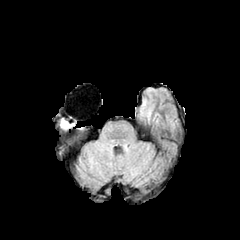
FLAIR MRI.
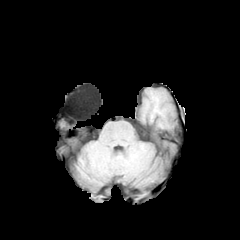
T1-weighted MR image of the same slice.
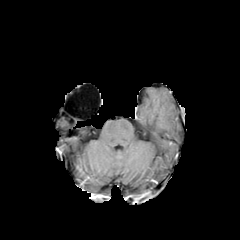
Post-contrast T1-weighted MR.
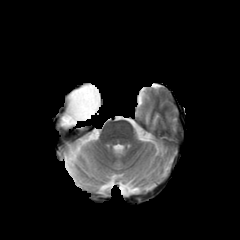
T2-weighted MR.
Head
edema:
  - 60, 118, 72, 128